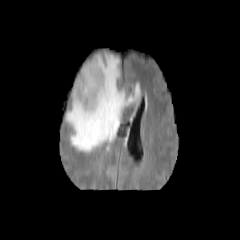
FLAIR MR image.
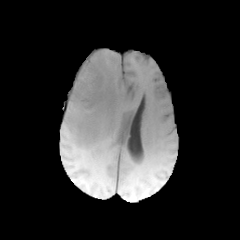
T1-weighted MRI.
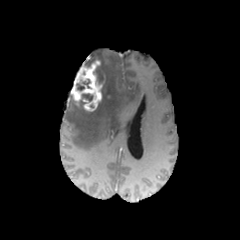
Post-contrast T1-weighted MR image.
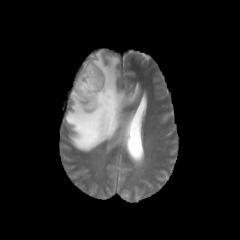
Same slice, T2-weighted MR image.
Head
4 non-enhancing tumor core regions are located at 84, 59, 95, 66; 81, 94, 93, 101; 77, 81, 89, 90; 95, 63, 106, 105. The enhancing tumor is at 70, 60, 103, 111. The edema is located at 65, 51, 140, 151.